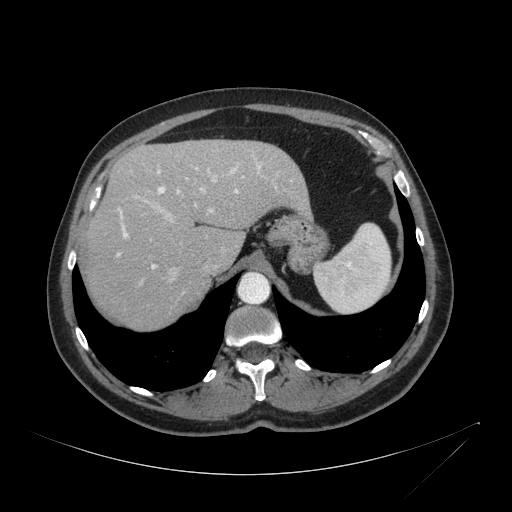

CT scan slice | Abdomen
The liver is bounded by <bbox>82, 140, 309, 328</bbox>.